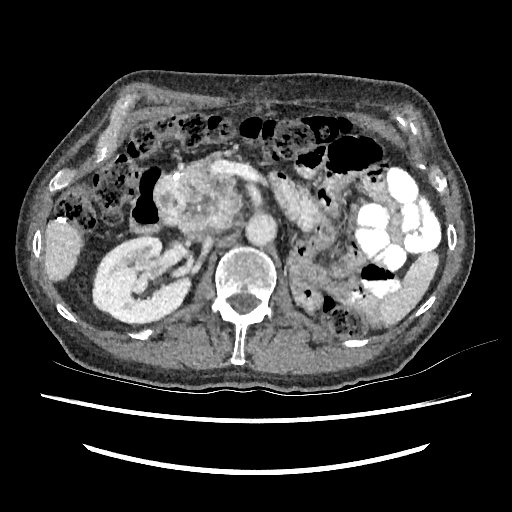

CT. Abdomen. Image size 512x512. liver: rect(45, 221, 81, 280) | kidney: rect(93, 237, 189, 322)